Slice index 61 | Abdomen | Computed tomography 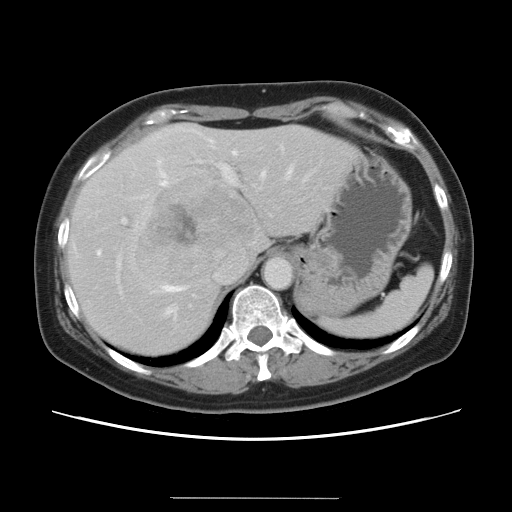
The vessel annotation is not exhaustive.
The top 15 hepatic vessel regions (of 20) appear at [x1=305, y1=175, x2=309, y2=180], [x1=165, y1=306, x2=176, y2=317], [x1=157, y1=161, x2=160, y2=165], [x1=97, y1=251, x2=99, y2=254], [x1=163, y1=287, x2=182, y2=291], [x1=159, y1=170, x2=166, y2=185], [x1=261, y1=172, x2=264, y2=178], [x1=220, y1=162, x2=236, y2=185], [x1=196, y1=161, x2=202, y2=162], [x1=286, y1=168, x2=291, y2=179], [x1=116, y1=257, x2=120, y2=268], [x1=232, y1=151, x2=236, y2=155], [x1=121, y1=219, x2=125, y2=223], [x1=119, y1=286, x2=120, y2=293], [x1=208, y1=139, x2=212, y2=148]. The liver tumor lies within [x1=136, y1=175, x2=253, y2=283].